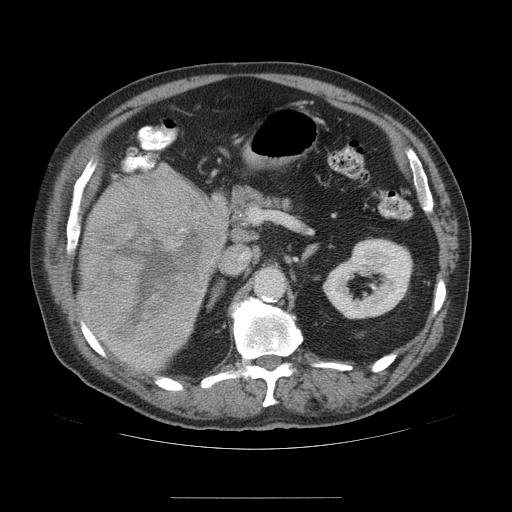
Liver | CT image
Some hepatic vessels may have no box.
The liver tumor is located at 78,175,221,357.